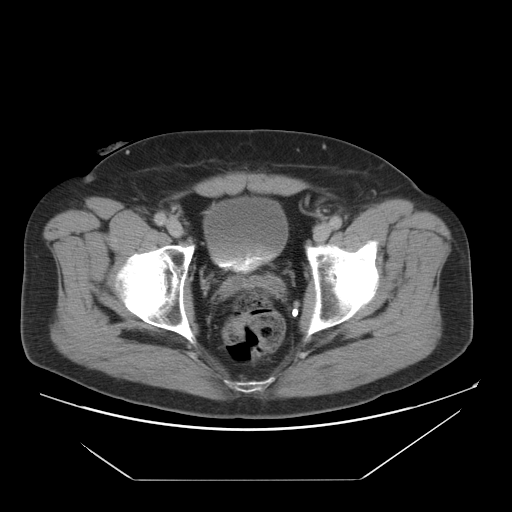 CT
Urinary bladder at [204,198,285,276].